FLAIR MRI.
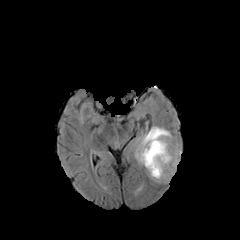
T1-weighted MRI.
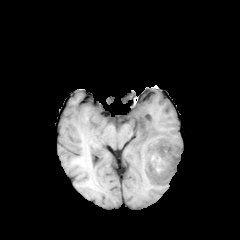
Post-contrast T1-weighted MR.
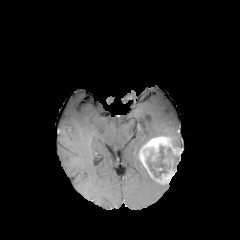
T2-weighted MR.
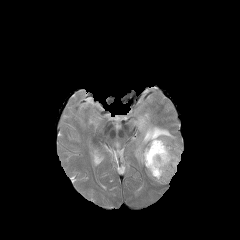
Brain
Enhancing tumor at (left=155, top=169, right=176, bottom=184), (left=139, top=136, right=182, bottom=178).
Non-enhancing tumor core at (left=146, top=145, right=179, bottom=179).
Edema at (left=129, top=121, right=181, bottom=166).